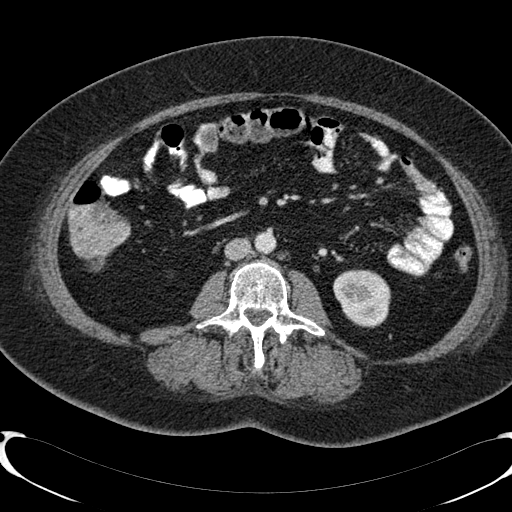 Abdomen, CT
The kidney is at bbox=[334, 271, 389, 325].